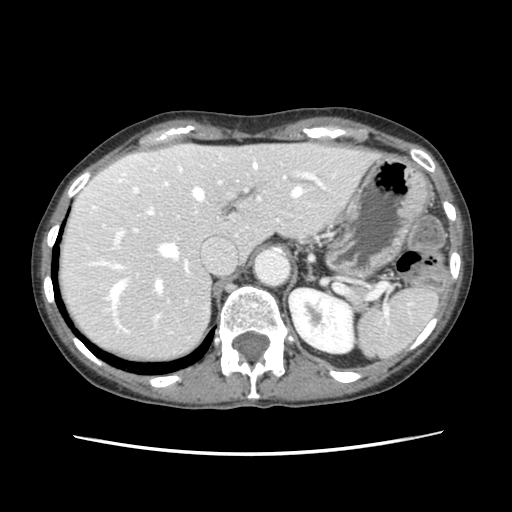

Computed tomography
Spleen = region(359, 289, 436, 357).